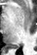
MRI | 37x55 | Hippocampus
• posterior hippocampus: 11:45:19:49